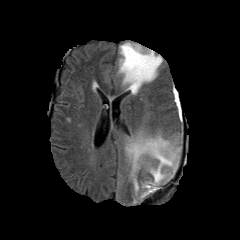
FLAIR MR.
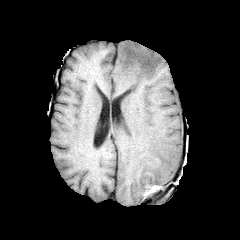
T1-weighted MR image.
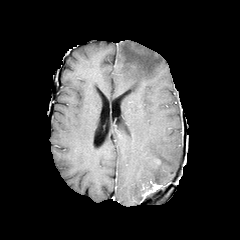
Post-contrast T1-weighted magnetic resonance.
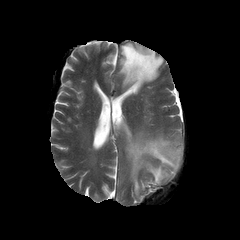
T2-weighted magnetic resonance of the same slice.
2 non-enhancing tumor core regions are located at region(142, 183, 155, 196); region(124, 47, 156, 75). 2 edema regions are bounded by region(118, 41, 162, 95); region(125, 134, 180, 201).